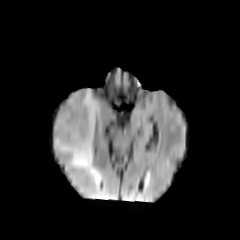
FLAIR MRI.
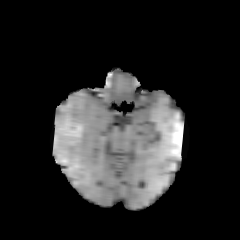
T1-weighted magnetic resonance.
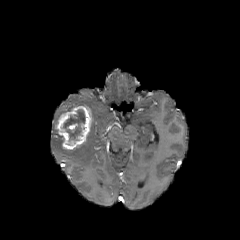
Post-contrast T1-weighted MR.
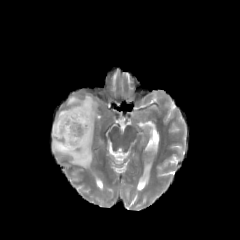
T2-weighted magnetic resonance of the same slice.
240x240 px
The non-enhancing tumor core is bounded by <box>62,108,85,142</box>. The edema is located at <box>53,89,100,182</box>. The enhancing tumor lies within <box>55,105,92,150</box>.